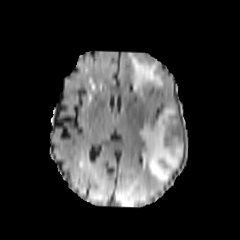
FLAIR magnetic resonance.
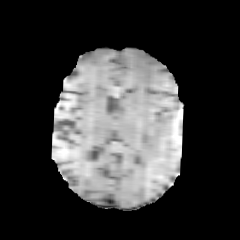
T1-weighted MRI.
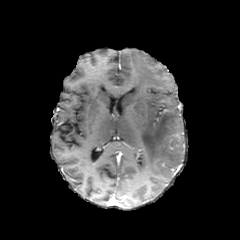
Post-contrast T1-weighted MR image of the same slice.
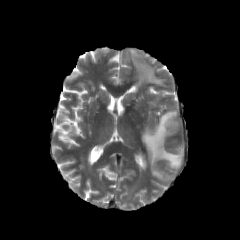
T2-weighted MR of the same slice.
Edema = bbox(128, 53, 164, 94); bbox(139, 105, 183, 178).